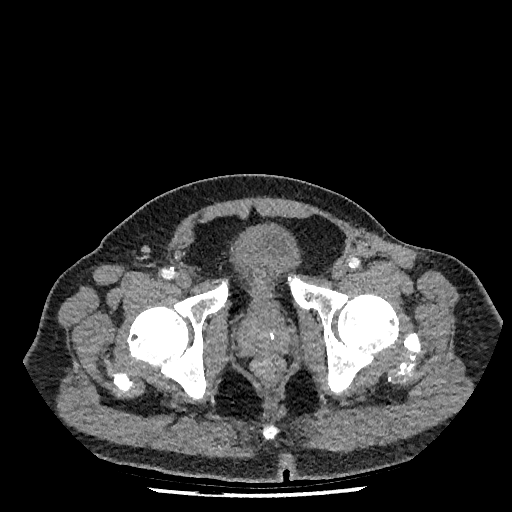
Lower abdomen; CT
The urinary bladder is at [229,226,300,317].